Field of view 240 mm wide, 1.00 mm slice spacing. Image size 240x240.
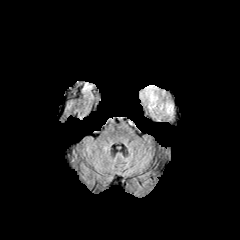
FLAIR MRI.
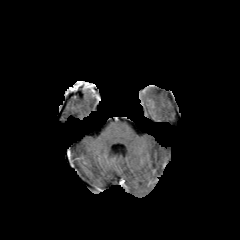
T1-weighted MR image.
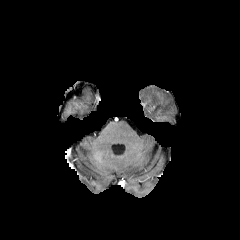
Post-contrast T1-weighted MR.
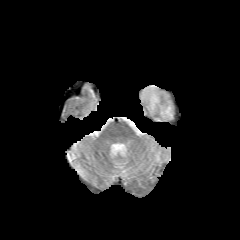
Same slice, T2-weighted MRI.
The edema is bounded by <box>140,85,173,117</box>.